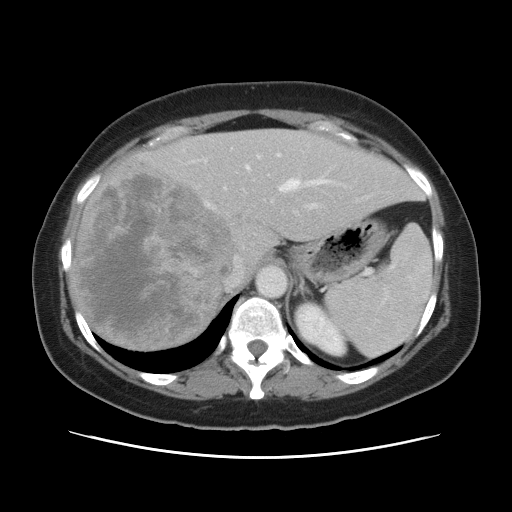 CT scan slice
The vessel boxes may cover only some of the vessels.
Hepatic vessel = 305, 203, 319, 208; 225, 257, 244, 292; 258, 154, 260, 157; 277, 153, 279, 156; 246, 165, 249, 169; 199, 157, 206, 162; 224, 187, 225, 188; 311, 173, 331, 184; 242, 243, 243, 248; 271, 200, 273, 202; 280, 178, 299, 190.
Liver tumor = 75, 168, 240, 345.